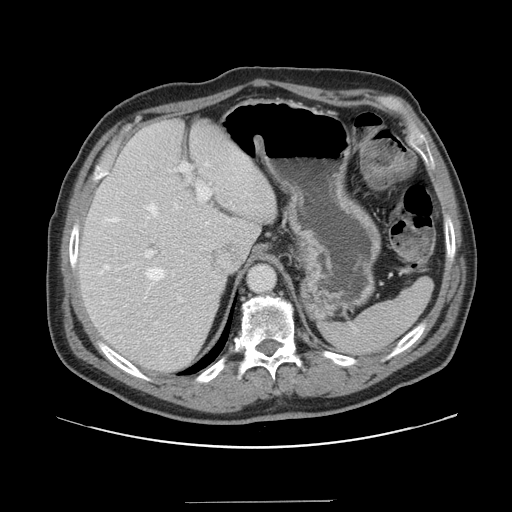 Image size 512x512; CT scan slice
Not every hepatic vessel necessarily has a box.
hepatic_vessel:
  - box=[175, 163, 188, 171]
  - box=[146, 203, 156, 216]
  - box=[145, 250, 153, 257]
  - box=[146, 268, 163, 280]
  - box=[105, 217, 118, 221]
  - box=[205, 163, 207, 164]
  - box=[104, 265, 108, 268]
  - box=[196, 184, 211, 201]
  - box=[178, 297, 182, 301]